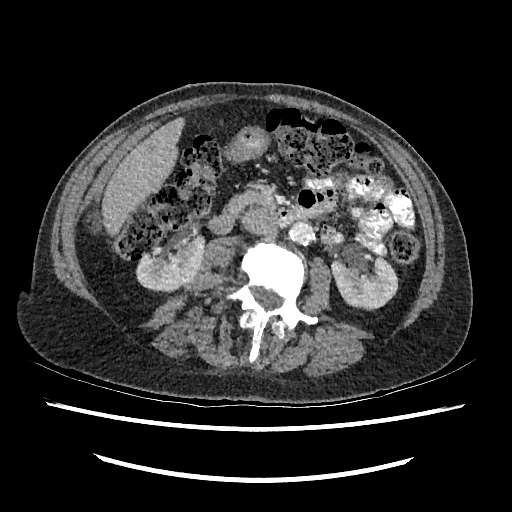 Computed tomography; 512x512

The focal liver lesion lies within 146 144 155 151. 2 kidney regions appear at 331 258 397 308, 137 244 204 290. The liver lies within 103 117 183 234.